Abdomen; Computed tomography 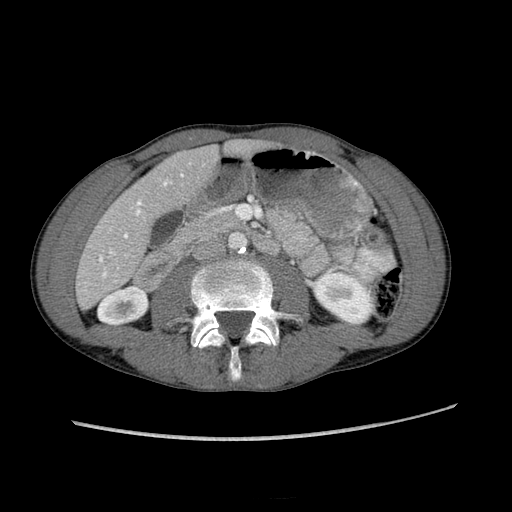 liver: (79, 145, 220, 298) | kidney: (98, 287, 147, 324), (312, 272, 371, 323)